36x50 px. MR. Medial temporal lobe.
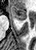 anterior_hippocampus:
  - box(9, 6, 26, 22)